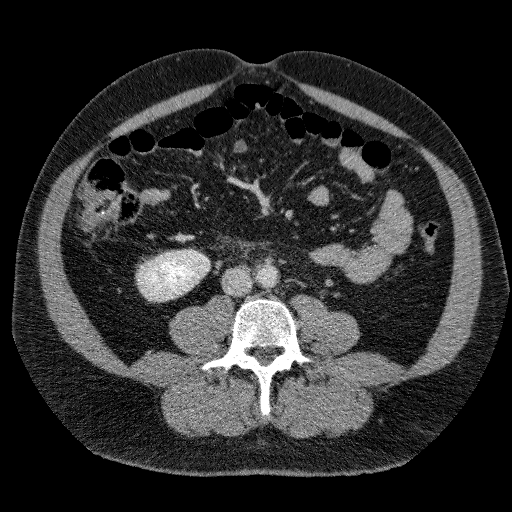

512x512 | CT scan slice
<segmentation>
  <kidney>[138,250,209,300]</kidney>
</segmentation>